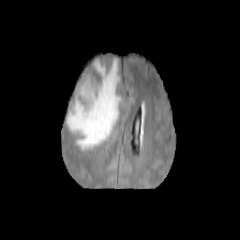
FLAIR MR image.
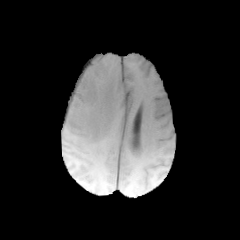
T1-weighted MRI of the same slice.
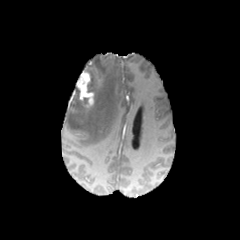
Post-contrast T1-weighted MR.
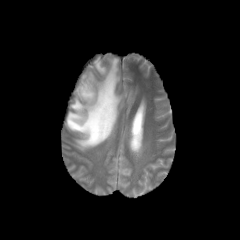
Same slice, T2-weighted MR image.
Image size 240x240; Brain
enhancing_tumor:
  - (left=77, top=70, right=95, bottom=104)
non-enhancing_tumor_core:
  - (left=85, top=60, right=103, bottom=100)
  - (left=76, top=87, right=95, bottom=109)
edema:
  - (left=66, top=57, right=122, bottom=149)